FLAIR MR.
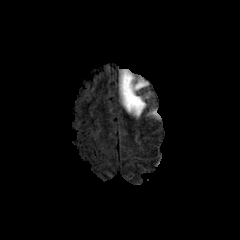
T1-weighted MRI.
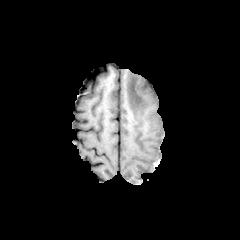
Post-contrast T1-weighted MR image.
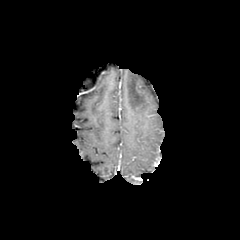
T2-weighted magnetic resonance.
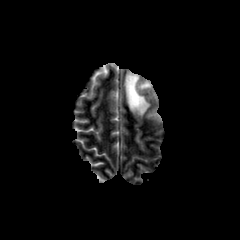
Brain.
Edema at box=[121, 72, 149, 116].